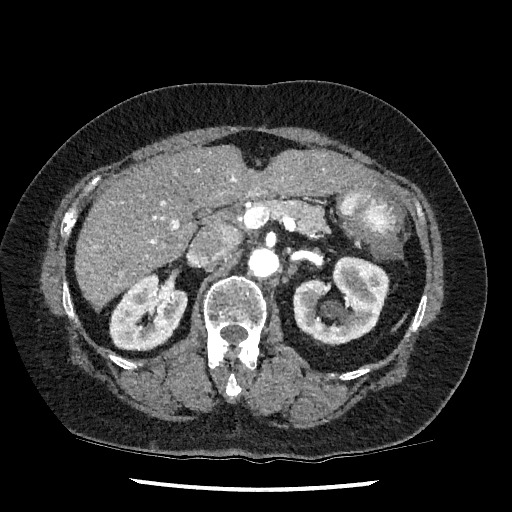

Computed tomography, Image size 512x512
kidney:
  - 294,257,388,343
  - 110,273,186,349
liver:
  - 76,145,376,309